Abdomen, Slice 61 of 107, Computed tomography

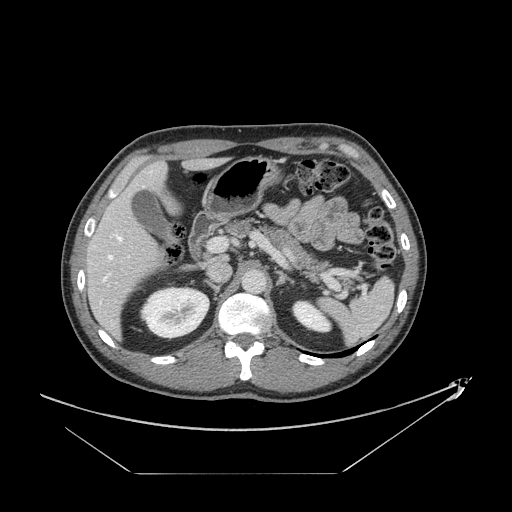 The pancreas is located at [224, 219, 328, 280].